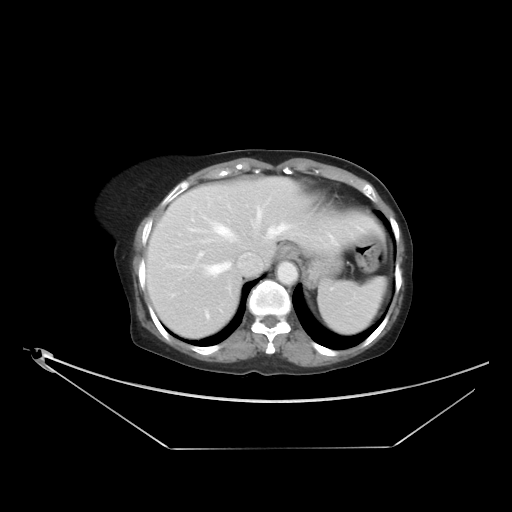
CT image | 512x512 px

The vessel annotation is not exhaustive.
4 hepatic vessel regions are located at (x1=251, y1=200, x2=268, y2=228), (x1=213, y1=226, x2=232, y2=236), (x1=267, y1=222, x2=291, y2=235), (x1=208, y1=263, x2=229, y2=273).